FLAIR MR image.
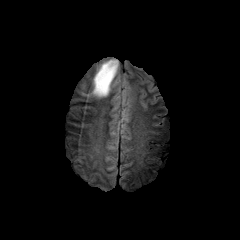
T1-weighted MR.
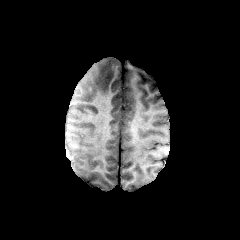
Post-contrast T1-weighted magnetic resonance.
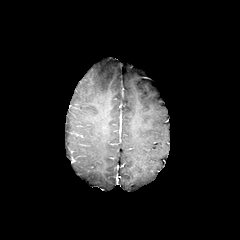
T2-weighted MR image.
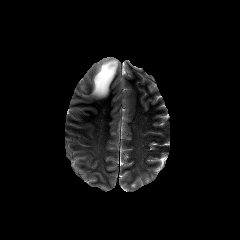
edema:
  - {"x1": 93, "y1": 60, "x2": 118, "y2": 96}